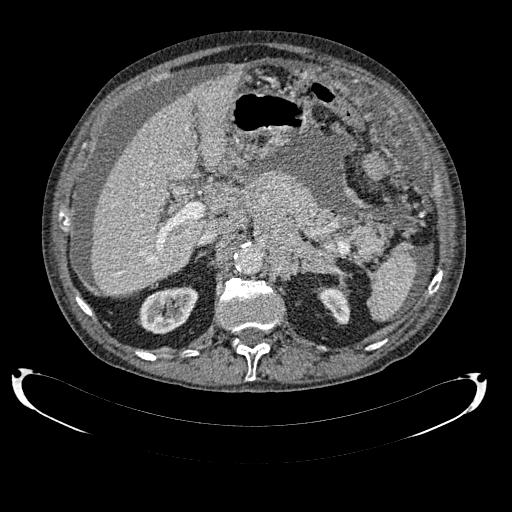 Liver, Computed tomography
Liver at rect(91, 71, 244, 295).
Kidney at rect(320, 288, 349, 323); rect(140, 287, 197, 332).